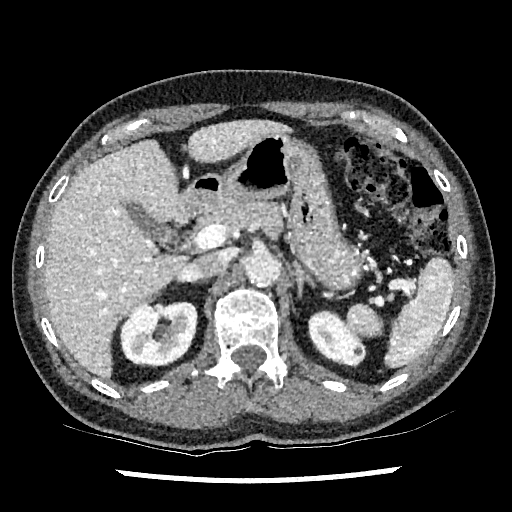

512x512. Liver. CT slice.

Annotated regions:
- kidney: bbox(122, 303, 196, 364); bbox(310, 313, 363, 364)
- liver: bbox(189, 120, 291, 162); bbox(45, 140, 187, 378)